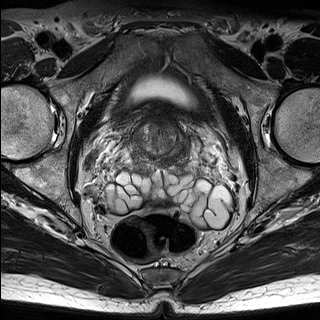
T2-weighted MR image.
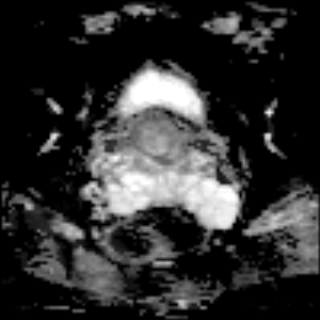
Same slice, ADC magnetic resonance.
Pelvis
The prostate transition zone appears at rect(134, 123, 178, 155). The prostate peripheral zone appears at rect(133, 132, 185, 171).